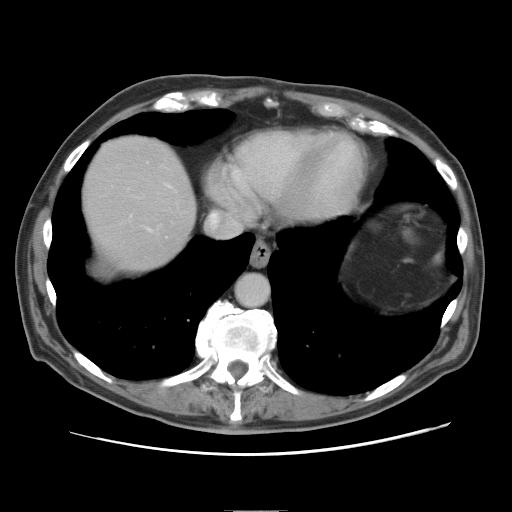
Abdomen. CT.

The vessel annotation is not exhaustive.
{
  "hepatic_vessel": [
    "(x1=147, y1=228, x2=151, y2=231)"
  ]
}